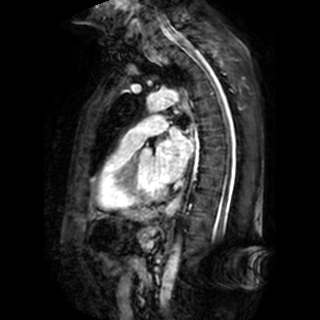 Magnetic resonance; Heart

The left atrium lies within 155, 127, 192, 182.